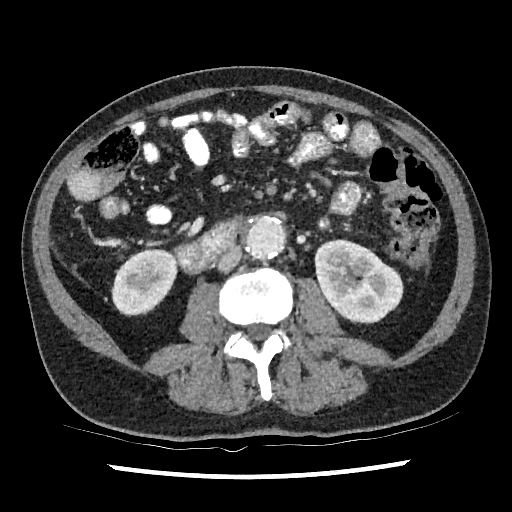

Image size 512x512; CT slice
2 kidney regions appear at box(113, 250, 176, 314); box(315, 240, 402, 322).